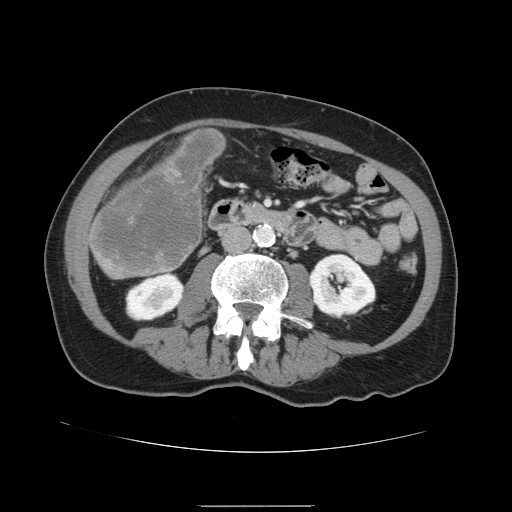

CT | Liver

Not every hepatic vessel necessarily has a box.
{"liver_tumor": ["l=93, t=131, r=223, b=270"]}